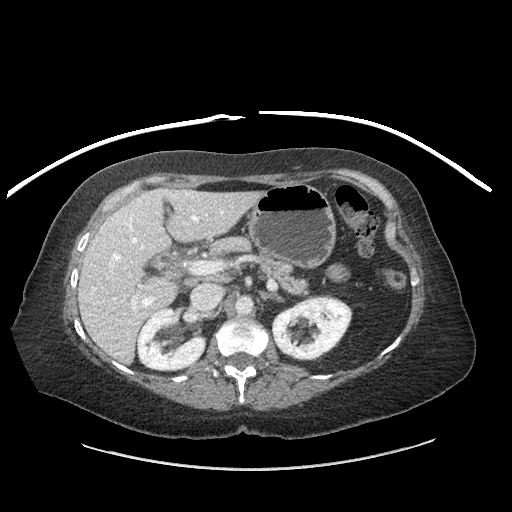 Image size 512x512. CT scan slice.

pancreas:
  - region(260, 258, 306, 294)